Computed tomography; Field of view 400x400 mm; Liver; 512x512; Slice 317/654

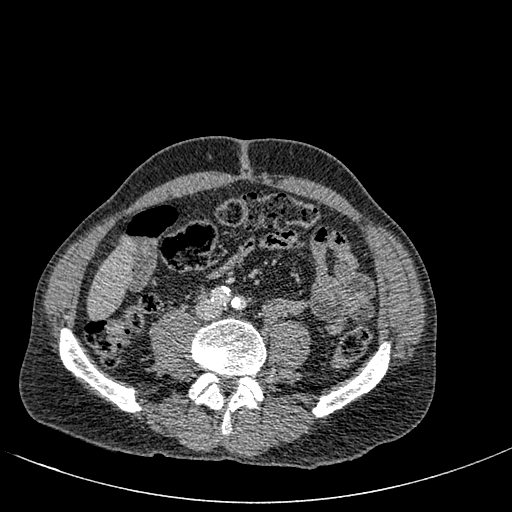

Liver: bounding box bbox(88, 242, 133, 317).